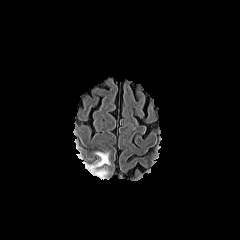
FLAIR MR.
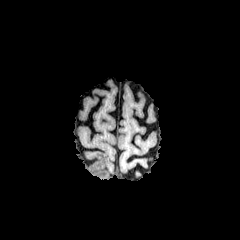
T1-weighted MR image.
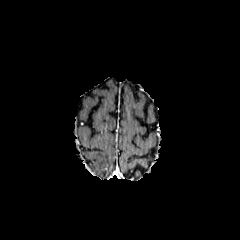
Same slice, post-contrast T1-weighted magnetic resonance.
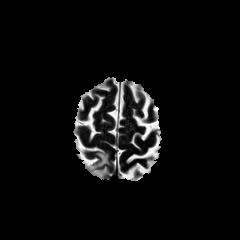
Same slice, T2-weighted MR.
Head; 240x240
edema:
  - box(90, 153, 110, 169)
  - box(92, 170, 107, 179)